240x240 px, Head
FLAIR MRI.
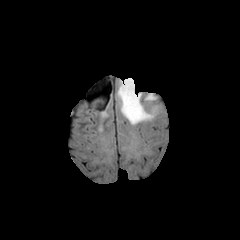
T1-weighted MR.
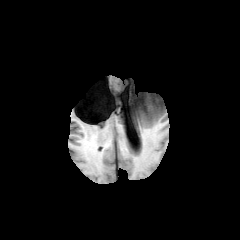
Post-contrast T1-weighted magnetic resonance.
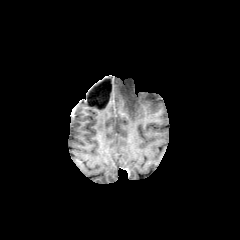
T2-weighted MRI.
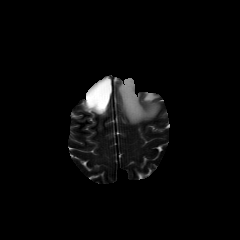
edema: (118, 78, 156, 124), (144, 94, 156, 103)